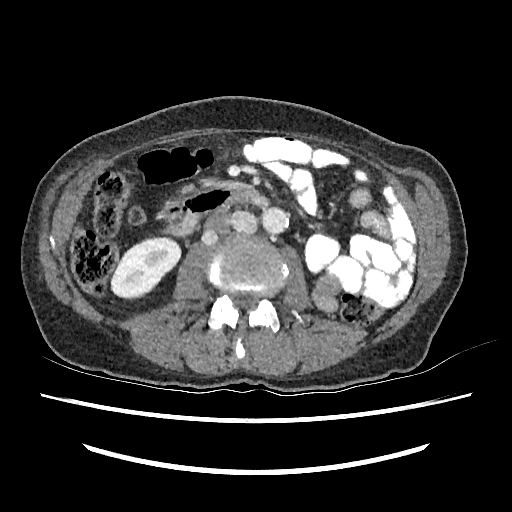 Abdomen. CT scan slice. Segmented structures:
* kidney: 111, 238, 180, 296